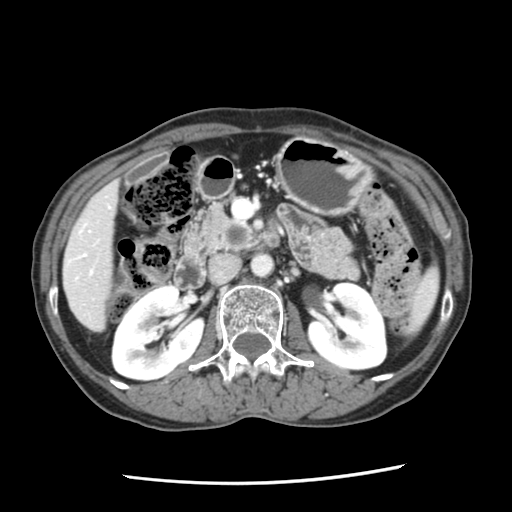 Computed tomography | Abdomen
{"pancreatic_tumor": ["bbox=[228, 225, 245, 244]"], "pancreas": ["bbox=[199, 201, 254, 252]"]}